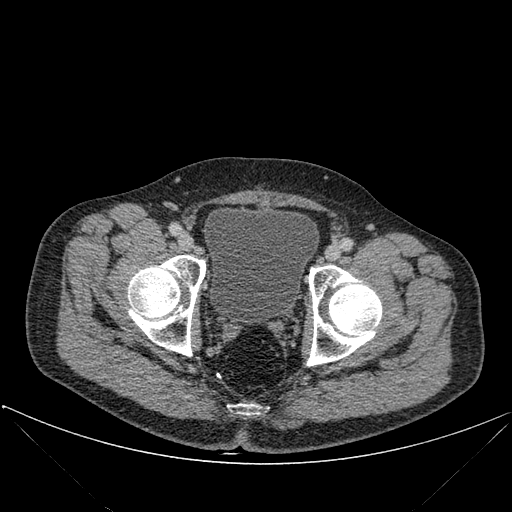

CT | 512x512

urinary_bladder:
  - x1=203, y1=205, x2=318, y2=324
bone:
  - x1=229, y1=404, x2=258, y2=414
  - x1=128, y1=255, x2=205, y2=356
  - x1=307, y1=265, x2=381, y2=365